Slice index 339 | CT 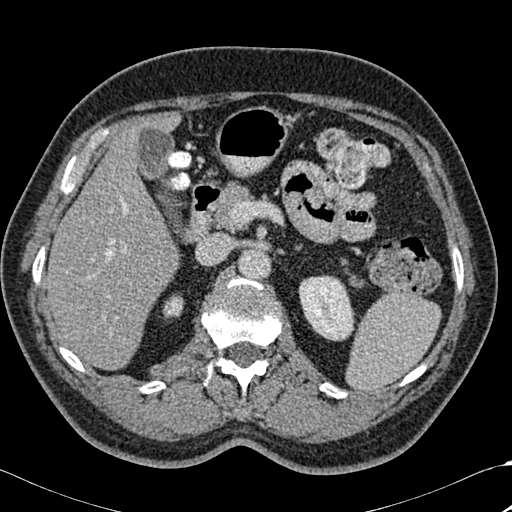
Annotated regions:
- kidney: 167,298,181,315; 300,277,352,339
- liver: 46,127,177,370; 158,112,179,130
- bone: 33,248,44,282; 207,364,212,377; 60,348,83,371; 320,383,346,397; 202,278,280,391; 453,248,463,288; 140,381,165,393; 401,365,425,385; 61,160,74,192